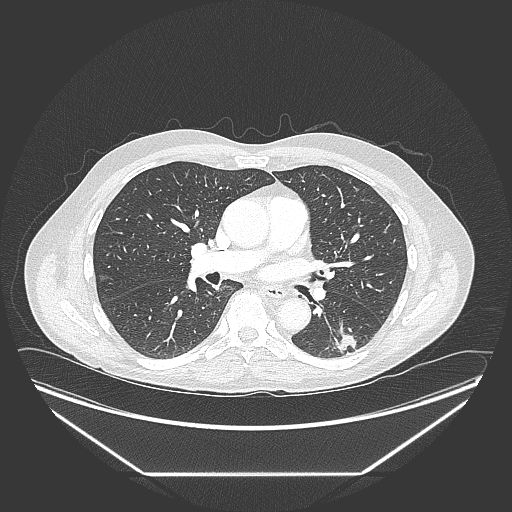

CT scan slice. Image size 512x512.
{"lung_tumor": ["box=[325, 316, 357, 355]"]}